Head
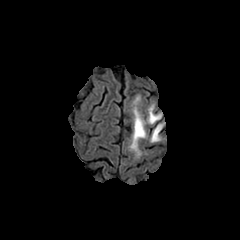
FLAIR MR image.
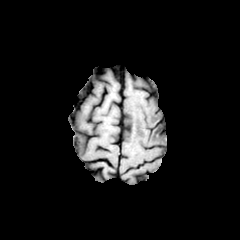
Same slice, T1-weighted magnetic resonance.
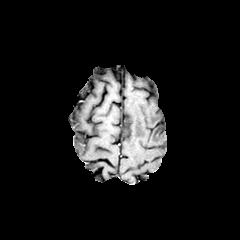
Post-contrast T1-weighted MR.
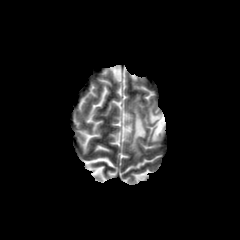
T2-weighted MRI.
- edema: <bbox>129, 97, 164, 153</bbox>